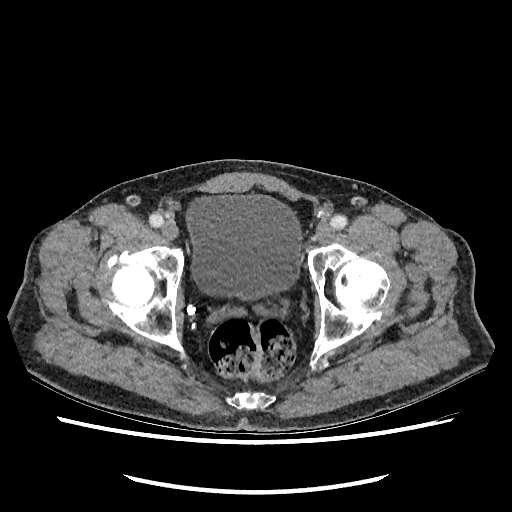
CT scan slice, Pelvis
- urinary bladder: 186 194 302 299